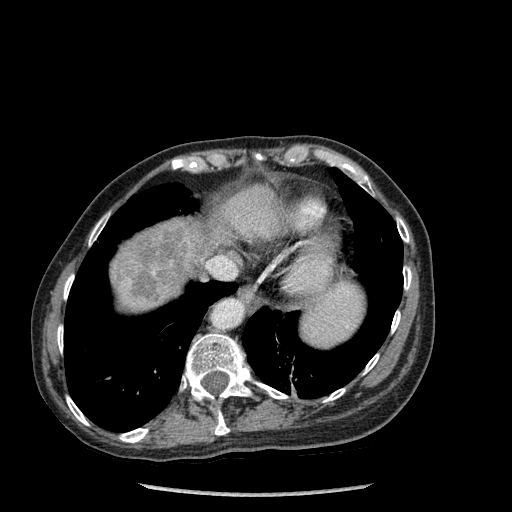 Liver, CT

Segmented structures:
• bone: box(63, 274, 74, 299); box(331, 159, 371, 192); box(323, 388, 345, 402); box(66, 396, 89, 425); box(57, 325, 63, 352); box(391, 311, 400, 333); box(88, 213, 109, 245); box(180, 333, 287, 435); box(119, 428, 148, 442); box(363, 354, 379, 374); box(403, 266, 411, 290); box(397, 217, 409, 242)
• focal liver lesion: box(142, 229, 186, 283); box(132, 271, 158, 299)
• lung: box(64, 183, 237, 431); box(242, 168, 402, 398)
• liver: box(110, 184, 281, 312)